Computed tomography. Slice 186/245. 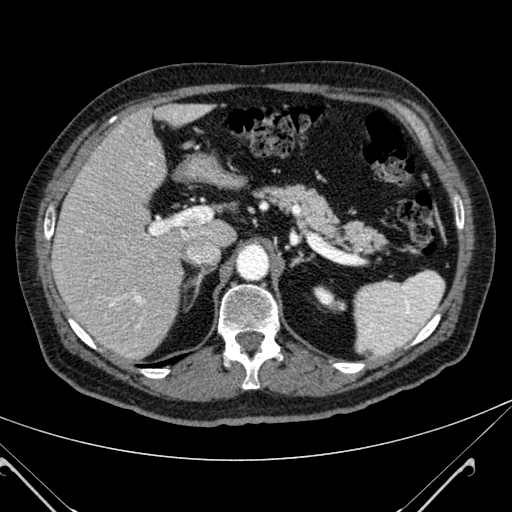 - kidney: x1=316 y1=288 x2=332 y2=304
- liver: x1=157 y1=101 x2=211 y2=124, x1=50 y1=114 x2=231 y2=356